FLAIR MR.
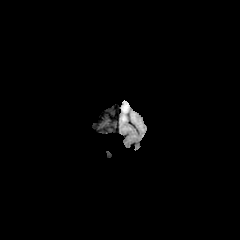
T1-weighted MR image.
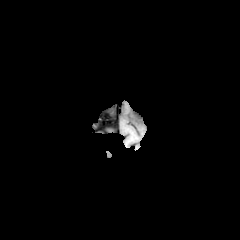
Post-contrast T1-weighted MR image.
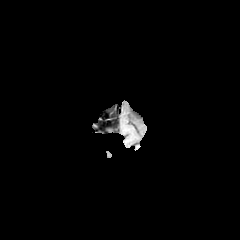
T2-weighted MR.
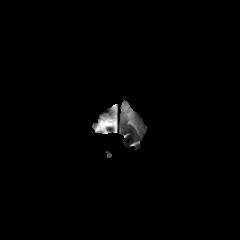
The edema appears at l=120, t=100, r=145, b=129.